Slice index 116
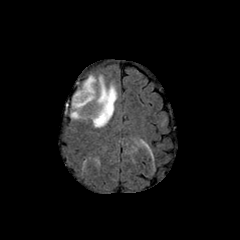
FLAIR MRI.
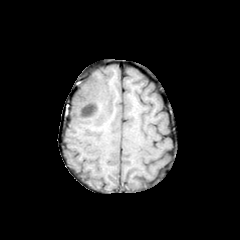
T1-weighted magnetic resonance of the same slice.
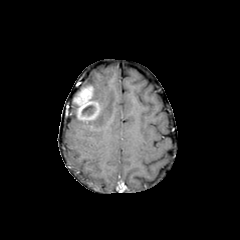
Post-contrast T1-weighted MR image.
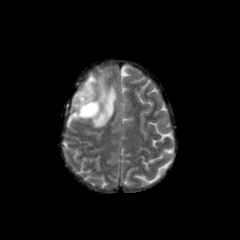
T2-weighted MR.
enhancing tumor: 73,85,99,119 | edema: 80,75,117,128; 71,102,82,120 | non-enhancing tumor core: 81,105,95,115